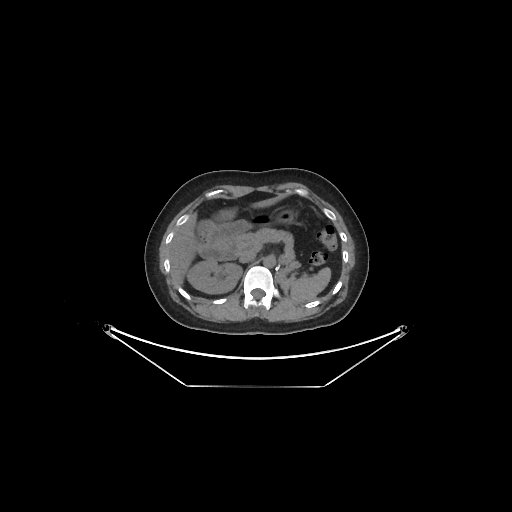
Image size 512x512; CT scan slice; Abdomen
Liver: 163, 213, 231, 283; 257, 199, 276, 206.
Kidney: 187, 257, 241, 293.